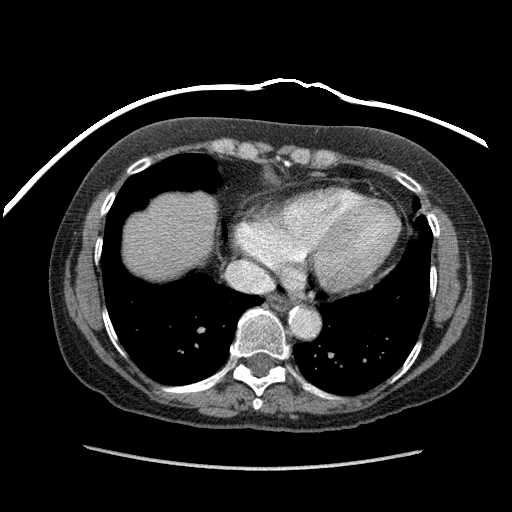
512x512 px, CT image
The liver is located at [124, 195, 215, 283].